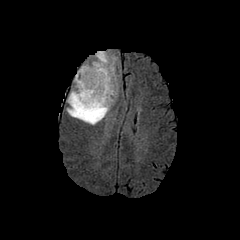
FLAIR MRI.
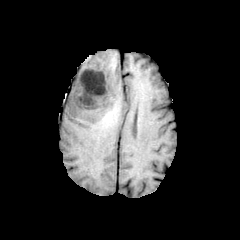
T1-weighted MR image.
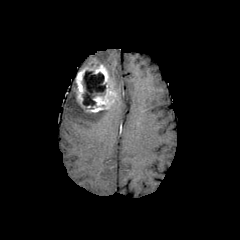
Same slice, post-contrast T1-weighted MR.
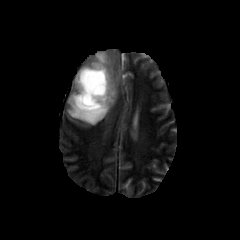
T2-weighted MRI.
Brain, 240x240
enhancing tumor: (74, 58, 115, 113) | non-enhancing tumor core: (80, 71, 105, 106) | edema: (93, 51, 117, 96), (66, 89, 110, 125)